CT image; 512x512; Abdomen
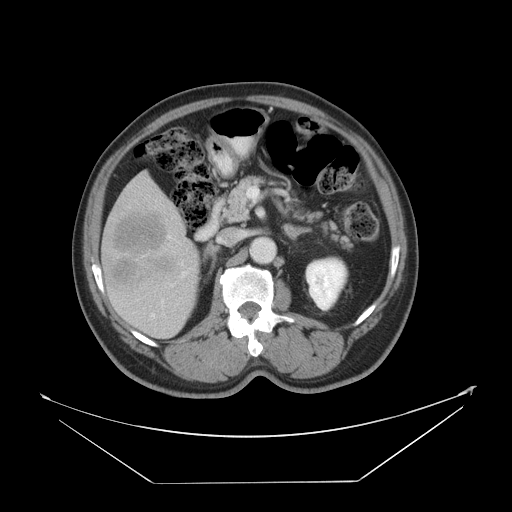
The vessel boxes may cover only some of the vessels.
Liver tumor at 113,216,174,282.
Hepatic vessel at 167,235,176,240; 180,263,182,265; 149,313,154,319; 144,307,145,309; 165,283,173,286; 156,299,164,316; 181,268,192,277; 178,242,181,244.